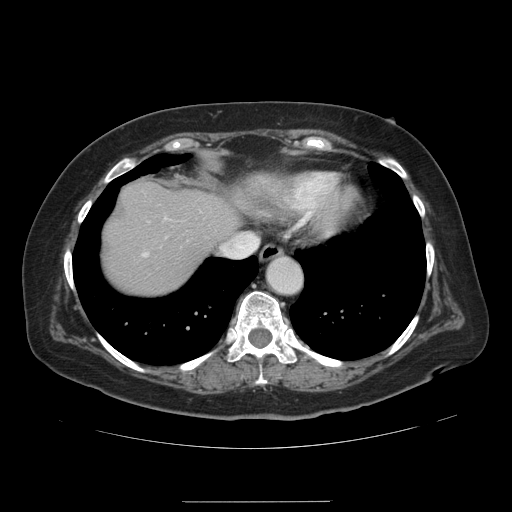 Image size 512x512; CT slice; Liver

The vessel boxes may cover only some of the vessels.
Annotated regions:
• hepatic vessel: box(220, 245, 222, 249)